Image width 386 mm | Slice 40/245 | CT image
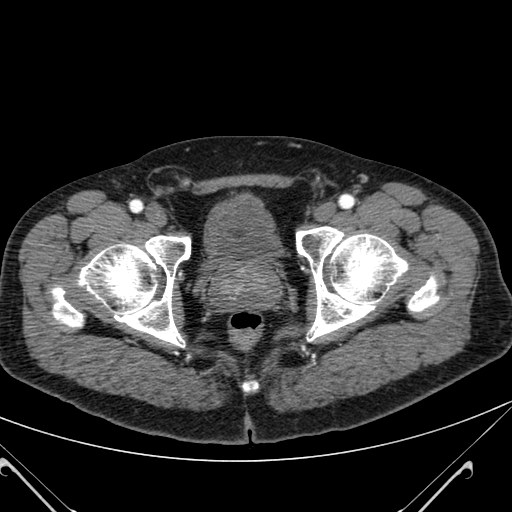

Segmented structures:
- urinary bladder: {"x1": 208, "y1": 192, "x2": 280, "y2": 267}